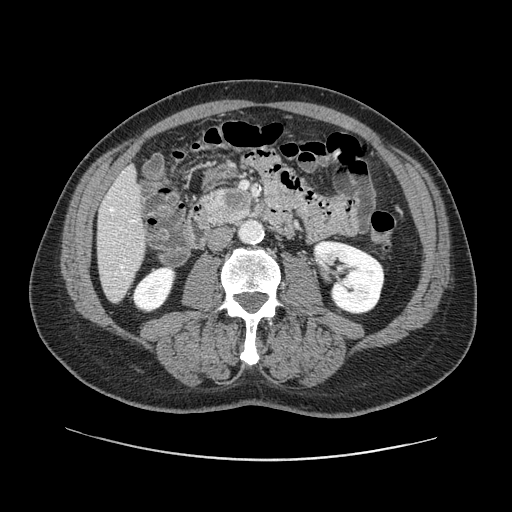 Image size 512x512 | CT
* pancreas: x1=202 y1=186 x2=254 y2=226
* pancreatic tumor: x1=222 y1=190 x2=249 y2=212